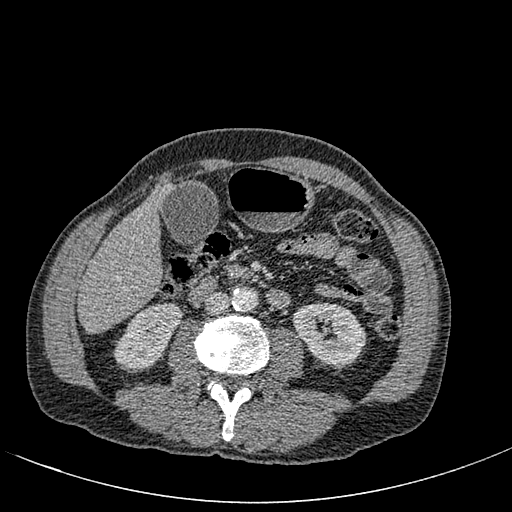 Computed tomography; Abdomen

2 kidney regions appear at (x1=114, y1=303, x2=181, y2=369), (x1=293, y1=302, x2=365, y2=366). The liver is at (x1=78, y1=194, x2=161, y2=331).